Image width 240 mm | Brain | Slice 88 of 155
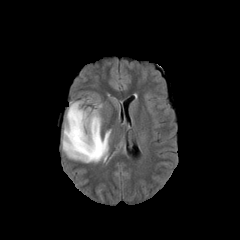
FLAIR MR image.
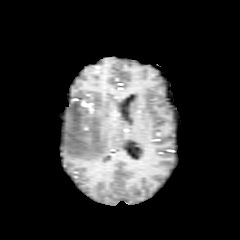
Same slice, T1-weighted MR image.
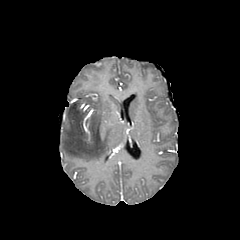
Post-contrast T1-weighted MRI.
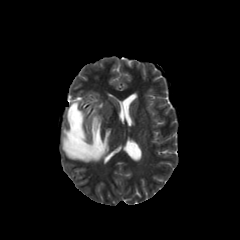
T2-weighted MR.
{"edema": ["[63,102,110,162]"]}